240x240 px
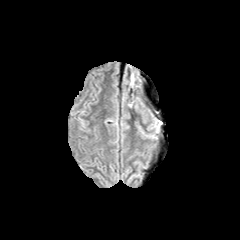
FLAIR MR.
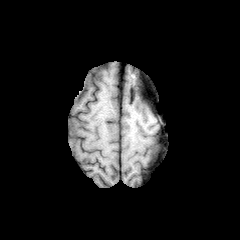
T1-weighted MRI.
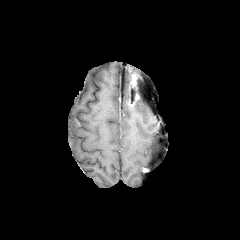
Post-contrast T1-weighted MRI of the same slice.
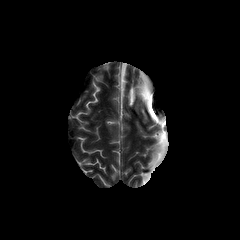
T2-weighted MR of the same slice.
Edema: bounding box rect(140, 129, 157, 139); rect(149, 115, 159, 130).